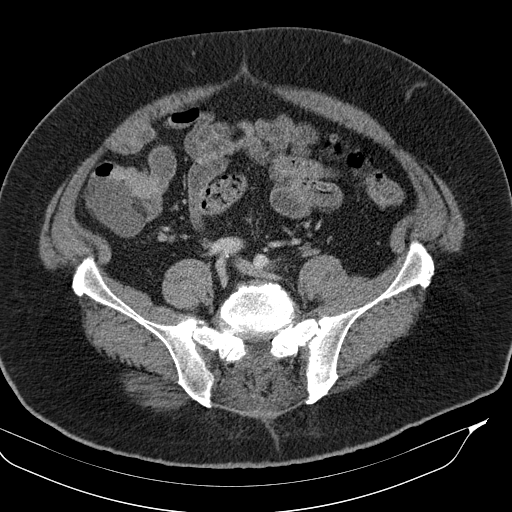 512x512 | CT slice
colon tumor: [111,166,159,198]